CT image; Field of view 374x374 mm 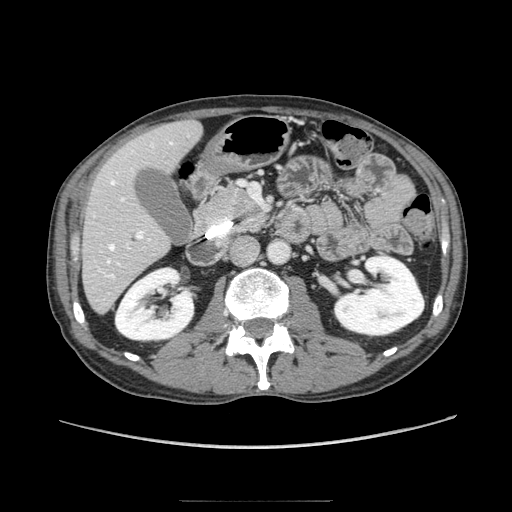

pancreas:
  - <bbox>195, 184, 266, 234</bbox>